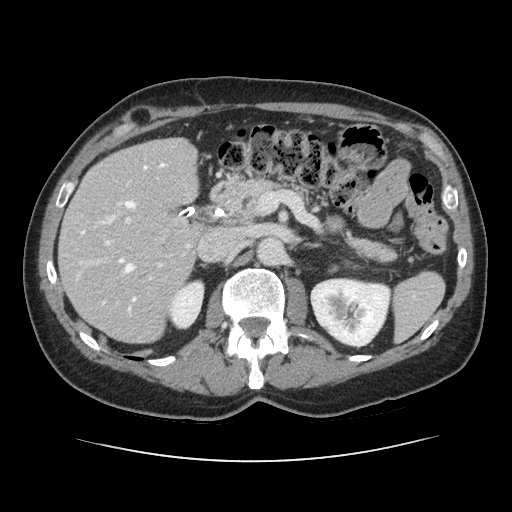

CT scan slice. Pancreas at bbox=[229, 179, 275, 216]; bbox=[348, 239, 395, 262].